Brain
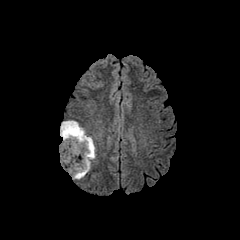
FLAIR MR image.
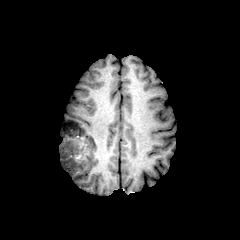
T1-weighted MR image of the same slice.
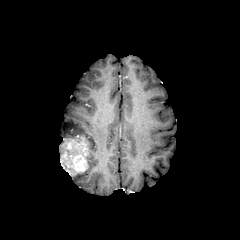
Post-contrast T1-weighted MR image.
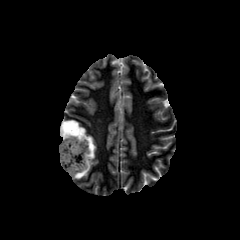
T2-weighted MR image.
The enhancing tumor is at 61, 138, 87, 175. The edema is bounded by 60, 120, 96, 179. 2 non-enhancing tumor core regions are located at 60, 144, 82, 161; 62, 122, 88, 163.